Slice index 104; 512x512 px; CT scan slice 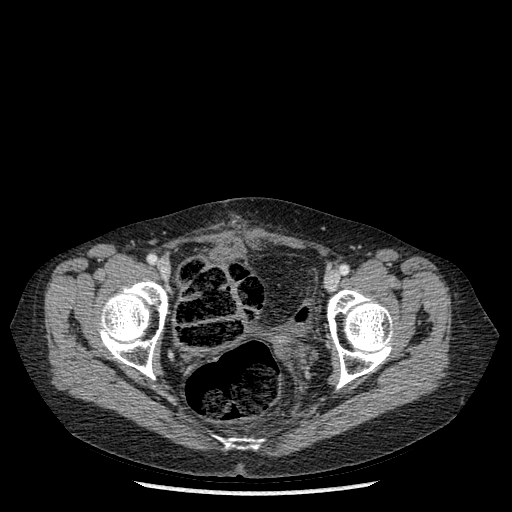
3 bone regions appear at 327, 289, 393, 389; 97, 279, 167, 379; 220, 438, 262, 449.